Slice 43 of 61, Abdomen, CT
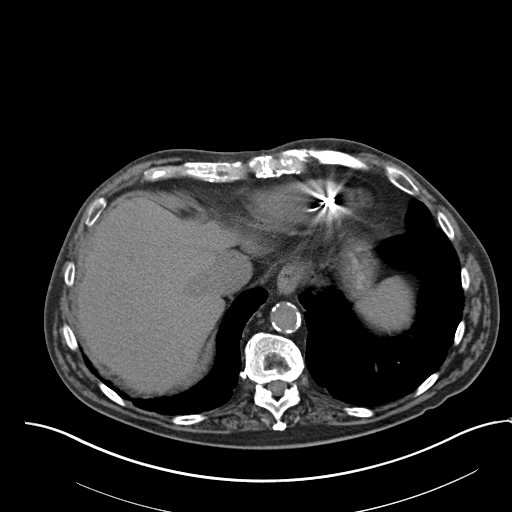 The spleen is at <bbox>364, 280, 413, 329</bbox>.